FLAIR MR.
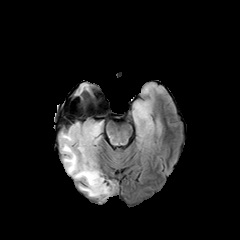
T1-weighted MR.
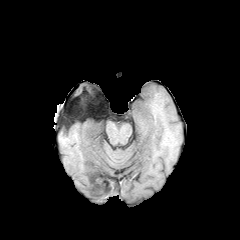
Post-contrast T1-weighted magnetic resonance.
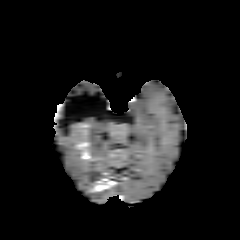
T2-weighted MRI.
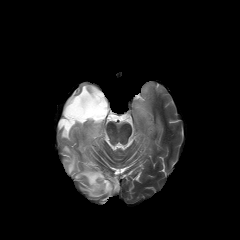
Head
2 non-enhancing tumor core regions are bounded by [75, 124, 88, 147], [82, 143, 91, 157]. 4 edema regions are bounded by [74, 86, 91, 96], [58, 120, 115, 198], [132, 100, 151, 123], [80, 97, 87, 109]. The enhancing tumor appears at [92, 178, 114, 191].